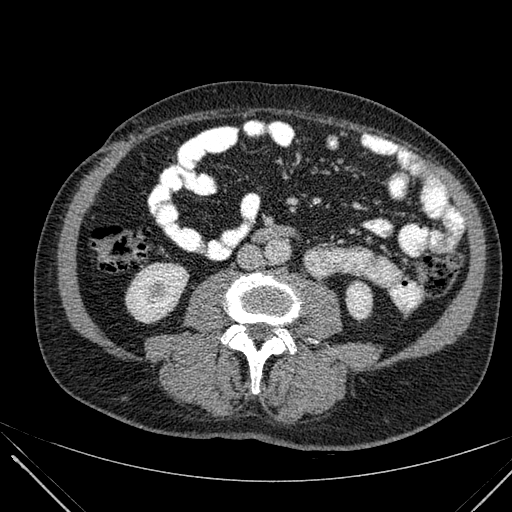

512x512 px, Abdomen, CT slice

2 kidney regions appear at box=[126, 263, 187, 322]; box=[346, 283, 371, 318].